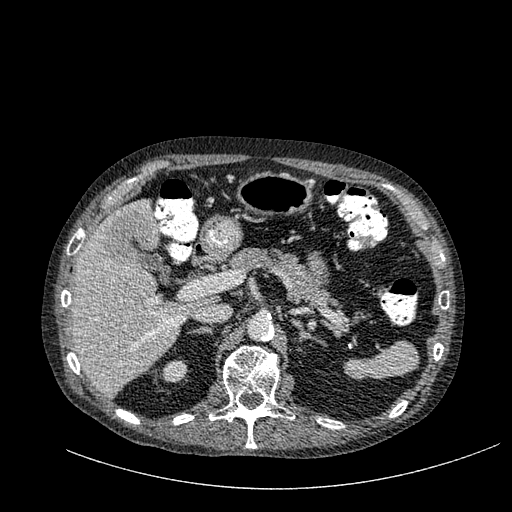
CT slice, Image size 512x512
Liver: bounding box region(71, 201, 215, 395).
Kidney: bounding box region(162, 360, 187, 382).
Hepatic lesion: bounding box region(105, 211, 152, 265).